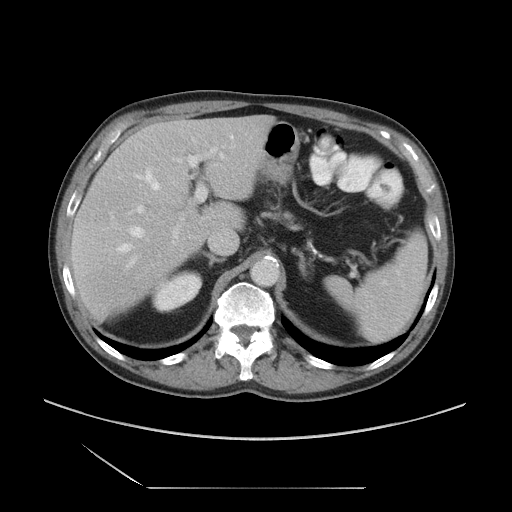

CT, Liver
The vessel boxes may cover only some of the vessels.
The most prominent 15 hepatic vessel regions (of 18) appear at 220,153,223,158; 137,206,142,212; 230,135,232,138; 130,227,143,236; 133,168,159,189; 117,244,132,251; 208,147,217,154; 127,255,137,266; 212,225,237,240; 198,188,204,200; 189,155,200,162; 177,159,180,161; 173,225,179,238; 112,223,120,228; 192,138,194,140. The liver tumor appears at 109,252,122,266.